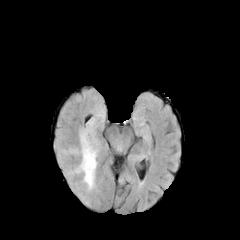
FLAIR MRI.
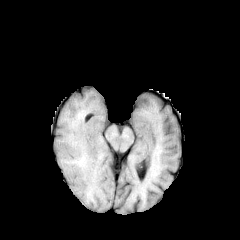
T1-weighted MRI of the same slice.
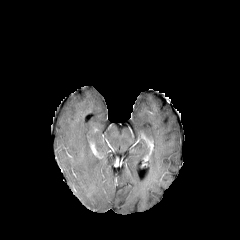
Post-contrast T1-weighted MR image of the same slice.
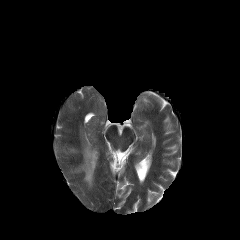
T2-weighted MR image.
Head, Image size 240x240
<segmentation>
  <edema>(x1=80, y1=135, x2=96, y2=188)</edema>
</segmentation>